CT; Image size 512x512 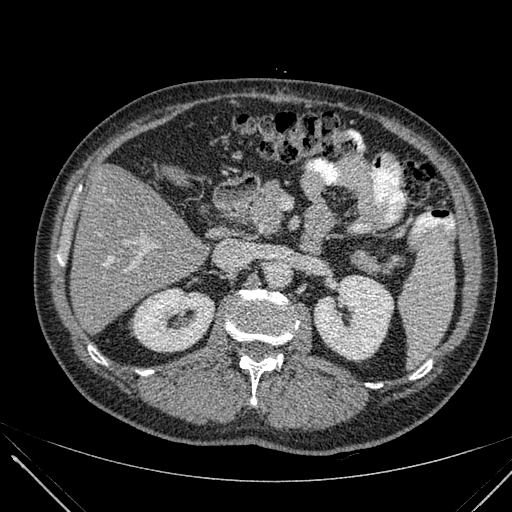
{
  "kidney": [
    "[x1=134, y1=289, x2=213, y2=351]",
    "[x1=315, y1=276, x2=393, y2=359]"
  ],
  "liver": [
    "[x1=161, y1=166, x2=190, y2=185]",
    "[x1=71, y1=164, x2=209, y2=329]"
  ]
}